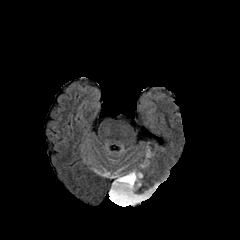
FLAIR magnetic resonance.
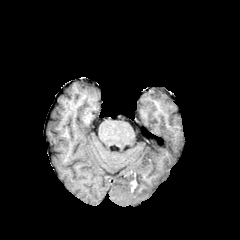
T1-weighted MRI.
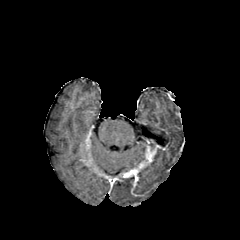
Post-contrast T1-weighted MR of the same slice.
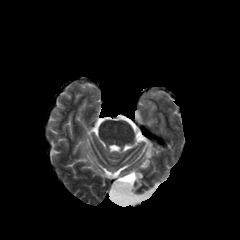
T2-weighted MRI.
Annotated regions:
• non-enhancing tumor core: left=106, top=172, right=139, bottom=196
• enhancing tumor: left=116, top=169, right=138, bottom=181
• edema: left=109, top=182, right=154, bottom=206; left=103, top=167, right=125, bottom=177